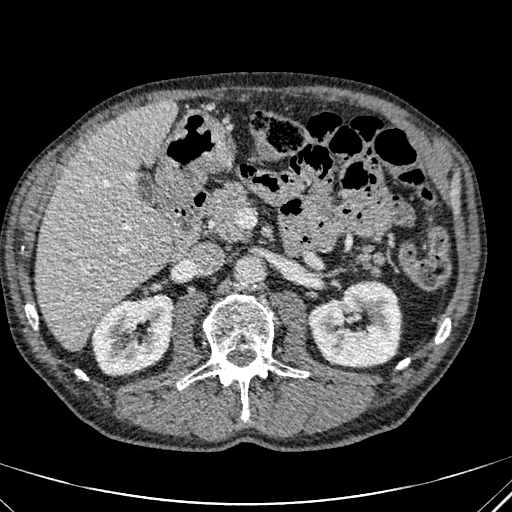

CT image. The liver is at (35, 100, 176, 350). 2 kidney regions are located at (93, 296, 172, 373), (310, 283, 399, 365).